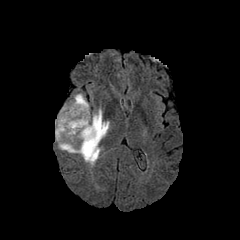
FLAIR MR image.
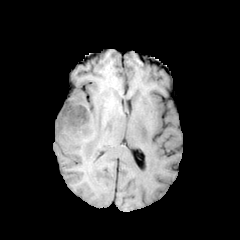
Same slice, T1-weighted MR.
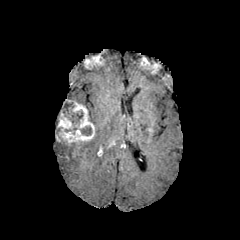
Post-contrast T1-weighted MRI.
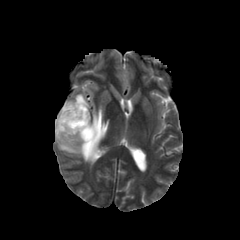
T2-weighted MR image.
Image size 240x240. Head.
The enhancing tumor lies within region(55, 103, 94, 142). 3 non-enhancing tumor core regions are located at region(64, 103, 74, 111); region(80, 126, 92, 135); region(69, 112, 82, 134). The edema is bounded by region(57, 93, 110, 166).